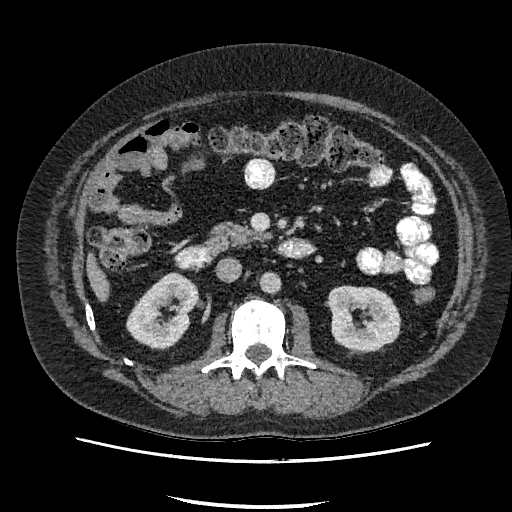 Abdomen; CT scan slice
liver:
  - 86:253:109:301
kidney:
  - 329:287:399:349
  - 127:274:197:347